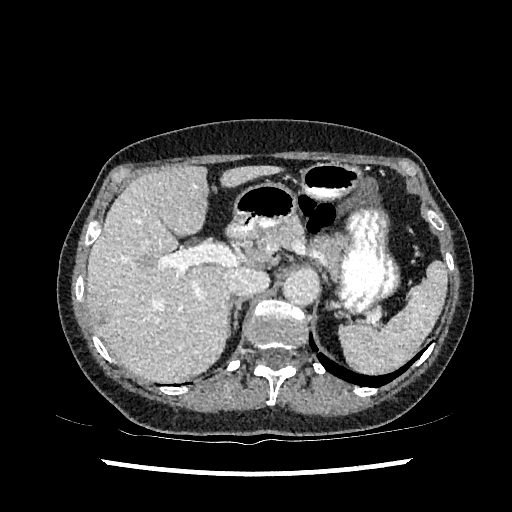 512x512 px | Computed tomography

2 liver regions are located at {"x1": 87, "y1": 167, "x2": 228, "y2": 382}, {"x1": 223, "y1": 167, "x2": 280, "y2": 185}. 2 hepatic lesion regions are bounded by {"x1": 88, "y1": 295, "x2": 110, "y2": 326}, {"x1": 140, "y1": 255, "x2": 153, "y2": 268}.